512x512, CT
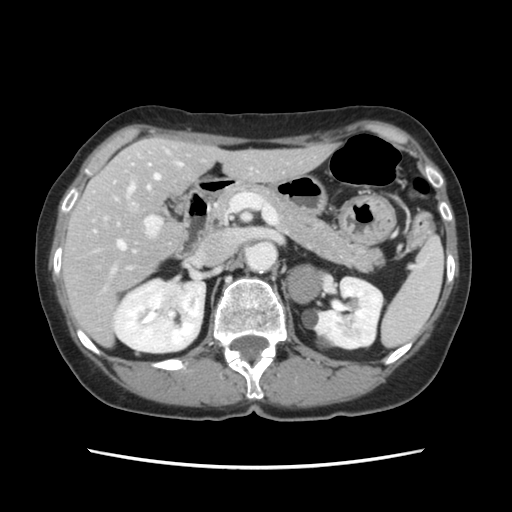
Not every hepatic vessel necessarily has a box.
9 hepatic vessel regions appear at box=[131, 203, 133, 205]; box=[147, 186, 149, 188]; box=[154, 174, 159, 179]; box=[115, 198, 117, 200]; box=[177, 163, 182, 165]; box=[104, 218, 106, 219]; box=[166, 150, 168, 153]; box=[128, 182, 135, 194]; box=[117, 241, 124, 249].